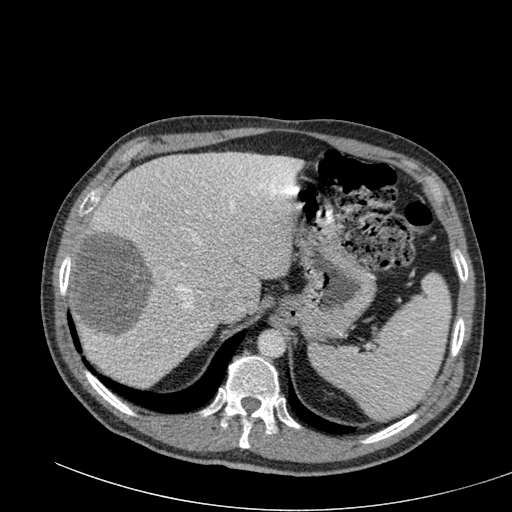 Image size 512x512 | CT scan slice
Annotated regions:
* liver lesion: 70 233 151 335
* liver: 316 217 334 228, 78 152 299 386